Slice index 469 | Computed tomography
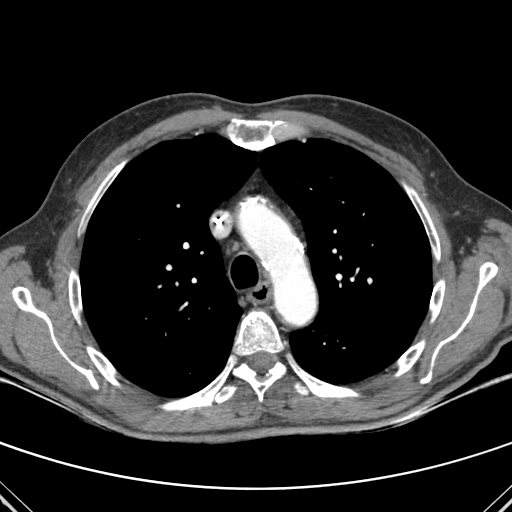
2 lung regions appear at left=80, top=134, right=257, bottom=396; left=258, top=139, right=432, bottom=383. 14 bone regions are located at left=430, top=279, right=444, bottom=321; left=84, top=161, right=125, bottom=218; left=233, top=362, right=285, bottom=401; left=12, top=287, right=98, bottom=389; left=87, top=346, right=119, bottom=386; left=68, top=270, right=81, bottom=323; left=395, top=340, right=425, bottom=376; left=161, top=355, right=236, bottom=410; left=404, top=184, right=440, bottom=260; left=235, top=310, right=283, bottom=355; left=227, top=118, right=286, bottom=150; left=431, top=262, right=497, bottom=365; left=420, top=371, right=431, bottom=383; left=288, top=357, right=358, bottom=397.